FLAIR MR.
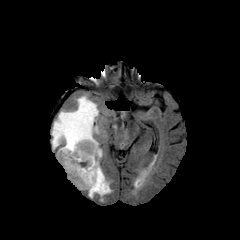
T1-weighted MRI.
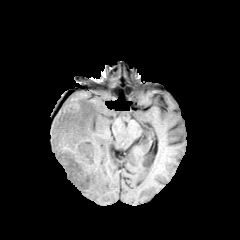
Post-contrast T1-weighted magnetic resonance.
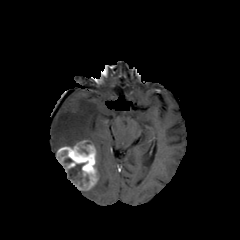
T2-weighted MRI.
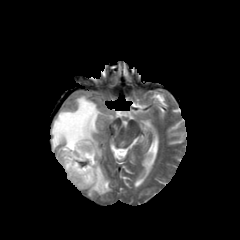
Head. Image size 240x240.
Enhancing tumor: x1=56, y1=140, x2=99, y2=190.
Non-enhancing tumor core: x1=69, y1=162, x2=86, y2=180.
Edema: x1=51, y1=95, x2=112, y2=200.